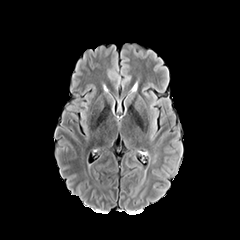
FLAIR MR image.
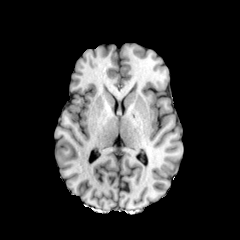
T1-weighted MRI.
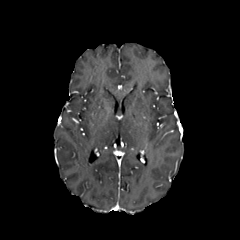
Same slice, post-contrast T1-weighted magnetic resonance.
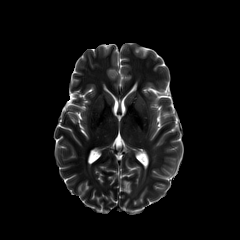
T2-weighted magnetic resonance of the same slice.
Brain, 240x240 px
edema: x1=152 y1=108 x2=157 y2=132